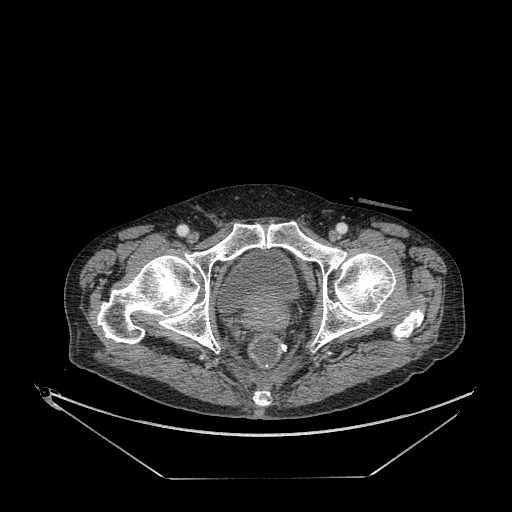 Computed tomography
Urinary bladder: (218, 249, 298, 314).